FLAIR magnetic resonance.
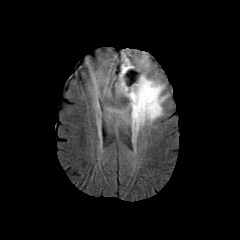
T1-weighted MR.
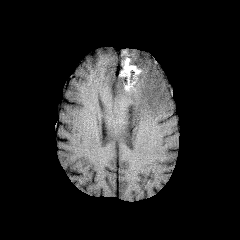
Post-contrast T1-weighted MRI.
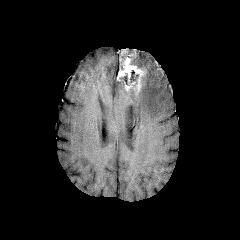
T2-weighted MR image.
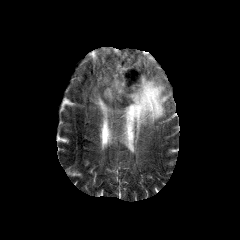
{"edema": ["region(106, 53, 169, 148)", "region(104, 88, 111, 98)"], "non-enhancing_tumor_core": ["region(118, 51, 145, 95)"], "enhancing_tumor": ["region(117, 58, 144, 89)"]}